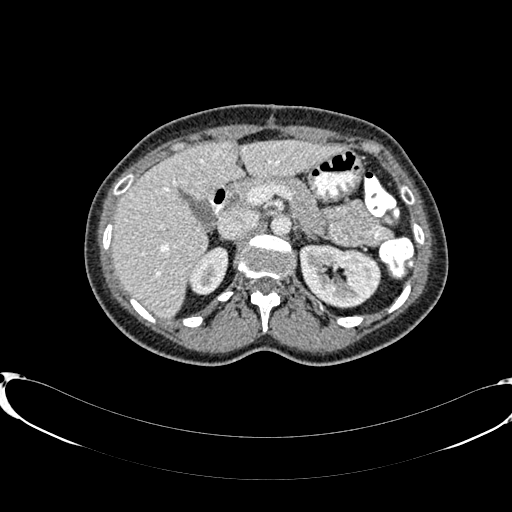

CT image | 512x512 px | Liver
2 kidney regions are bounded by 301, 246, 378, 305; 191, 249, 226, 293. The liver is at 111, 141, 346, 316.